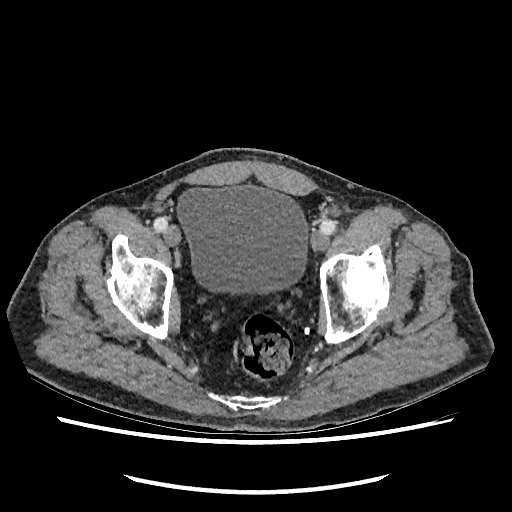 Lower abdomen | Computed tomography
• urinary bladder: x1=177 y1=183 x2=308 y2=293